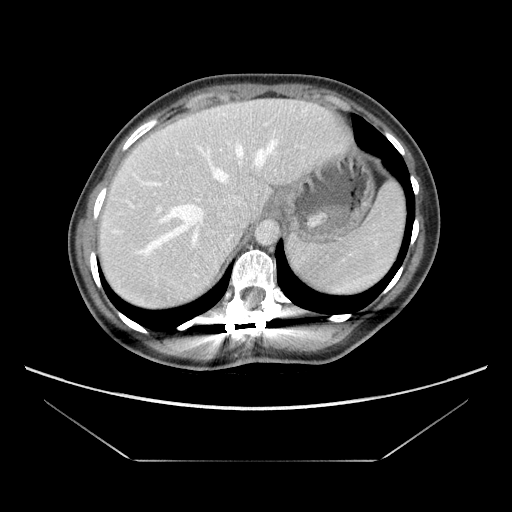
512x512 px; CT image
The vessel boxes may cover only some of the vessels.
7 hepatic vessel regions appear at <bbox>229, 196, 241, 203</bbox>, <bbox>209, 160, 228, 182</bbox>, <bbox>158, 208, 159, 210</bbox>, <bbox>254, 138, 278, 168</bbox>, <bbox>139, 198, 204, 252</bbox>, <bbox>235, 143, 243, 163</bbox>, <bbox>222, 214, 223, 216</bbox>.